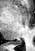 MR image; Medial temporal lobe
posterior_hippocampus:
  - <bbox>13, 40, 21, 44</bbox>